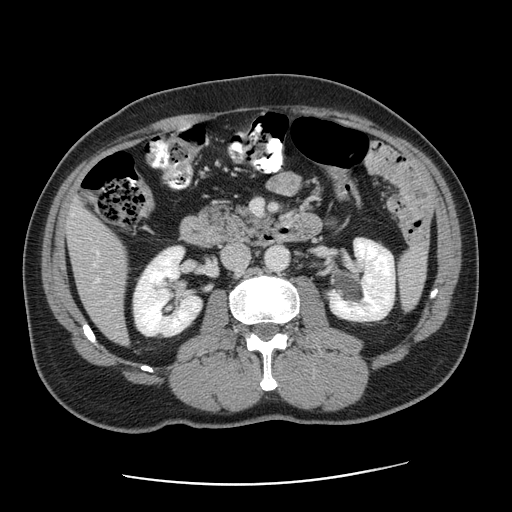
Computed tomography, Abdomen
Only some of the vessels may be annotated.
{
  "hepatic_vessel": [
    "[x1=95, y1=279, x2=99, y2=282]"
  ]
}